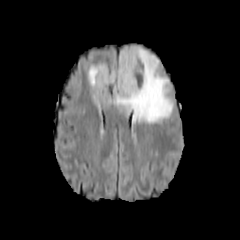
FLAIR magnetic resonance.
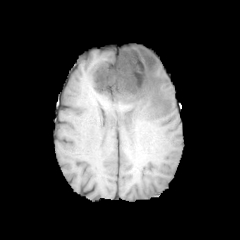
T1-weighted magnetic resonance.
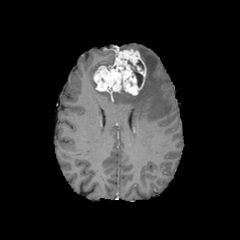
Post-contrast T1-weighted magnetic resonance.
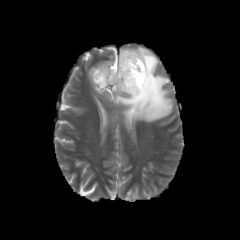
T2-weighted MR image.
Image size 240x240
Edema = l=116, t=47, r=173, b=121; l=87, t=62, r=109, b=89.
Enhancing tumor = l=92, t=48, r=146, b=95.
Non-enhancing tumor core = l=131, t=66, r=143, b=88.